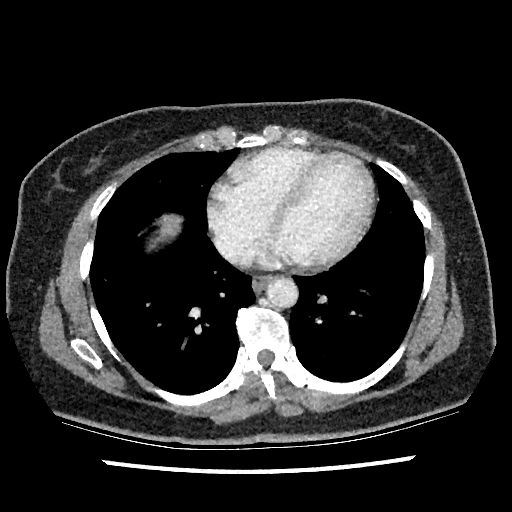

CT slice

liver: [159, 215, 179, 236]